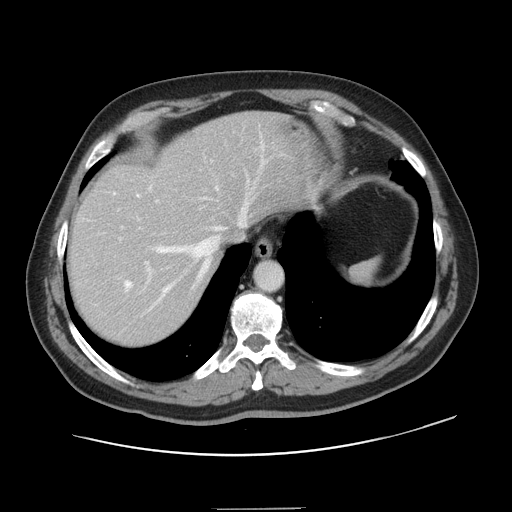
512x512 px, Computed tomography
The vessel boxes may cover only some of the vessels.
14 hepatic vessel regions are bounded by <box>215,186,218,189</box>, <box>125,281,130,291</box>, <box>238,206,245,223</box>, <box>201,260,208,273</box>, <box>113,193,115,194</box>, <box>148,267,152,280</box>, <box>216,226,223,229</box>, <box>119,238,120,240</box>, <box>192,239,208,256</box>, <box>149,287,169,309</box>, <box>145,261,148,265</box>, <box>137,194,139,196</box>, <box>200,198,206,198</box>, <box>157,246,187,252</box>.